FLAIR MRI.
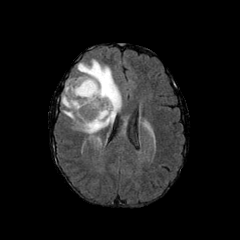
T1-weighted magnetic resonance.
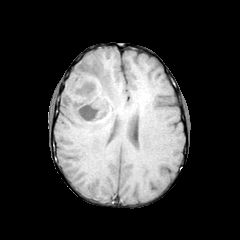
Post-contrast T1-weighted MR.
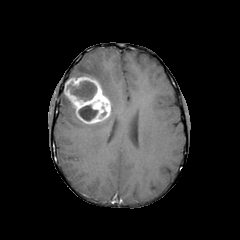
T2-weighted MR.
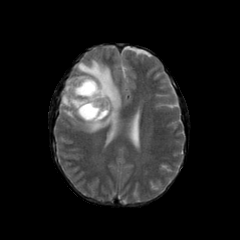
Brain
edema:
  - box=[62, 59, 121, 134]
enhancing_tumor:
  - box=[64, 75, 110, 123]
non-enhancing_tumor_core:
  - box=[78, 105, 98, 120]
  - box=[68, 80, 96, 100]